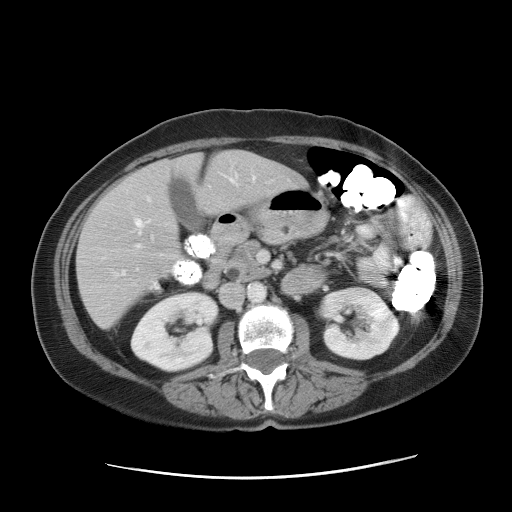

Abdomen, Computed tomography

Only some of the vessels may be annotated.
6 hepatic vessel regions appear at x1=147 y1=198 x2=149 y2=201, x1=136 y1=244 x2=140 y2=247, x1=253 y1=177 x2=254 y2=179, x1=122 y1=272 x2=125 y2=275, x1=135 y1=220 x2=142 y2=233, x1=229 y1=175 x2=236 y2=183.